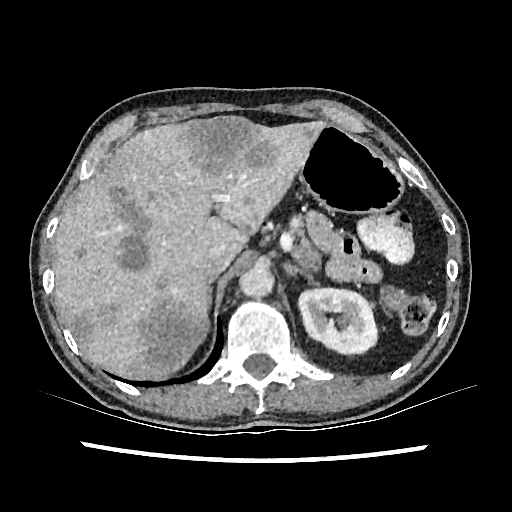
Computed tomography, Abdomen
<segmentation>
  <liver_lesion>[x1=304, y1=129, x2=313, y2=137], [x1=132, y1=275, x2=205, y2=377], [x1=179, y1=117, x2=276, y2=176], [x1=74, y1=247, x2=86, y2=259], [x1=243, y1=196, x2=253, y2=205], [x1=147, y1=191, x2=157, y2=202], [x1=71, y1=306, x2=118, y2=341], [x1=253, y1=211, x2=259, y2=226], [x1=108, y1=185, x2=152, y2=272]</liver_lesion>
  <kidney>[x1=299, y1=288, x2=376, y2=353]</kidney>
  <liver>[x1=54, y1=122, x2=328, y2=377]</liver>
</segmentation>